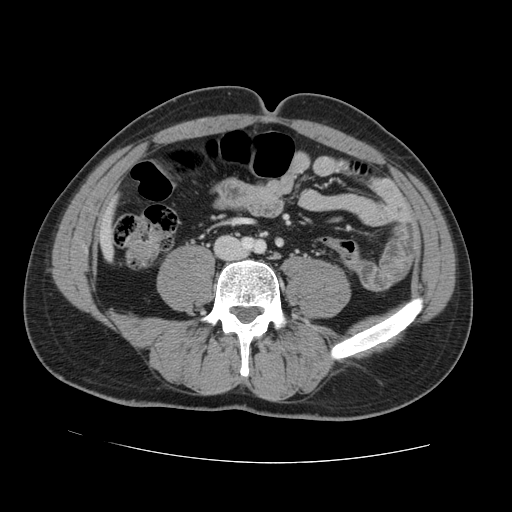 Computed tomography; Abdomen

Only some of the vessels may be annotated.
The hepatic vessel lies within <box>102,235,103,237</box>.